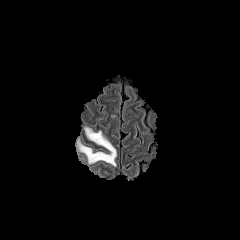
FLAIR MRI.
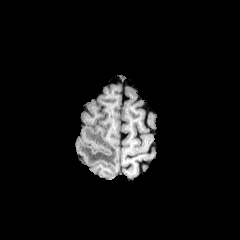
T1-weighted magnetic resonance of the same slice.
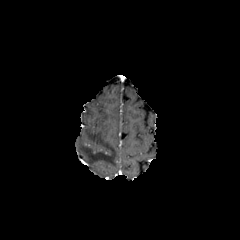
Post-contrast T1-weighted MRI.
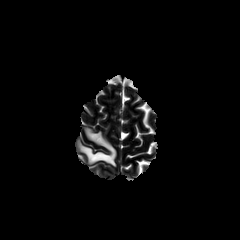
Same slice, T2-weighted MR.
Head; 240x240 px
edema:
  - left=77, top=128, right=116, bottom=166